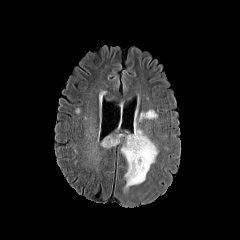
FLAIR MR image.
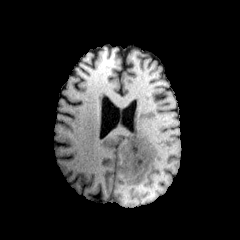
T1-weighted magnetic resonance.
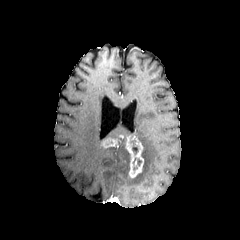
Post-contrast T1-weighted MRI.
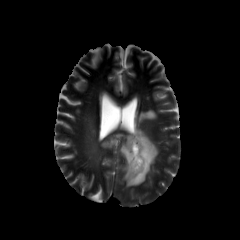
T2-weighted MR image of the same slice.
Edema = bbox=[120, 142, 128, 161]; bbox=[124, 100, 158, 191].
Enhancing tumor = bbox=[125, 134, 144, 178]; bbox=[102, 134, 123, 148].